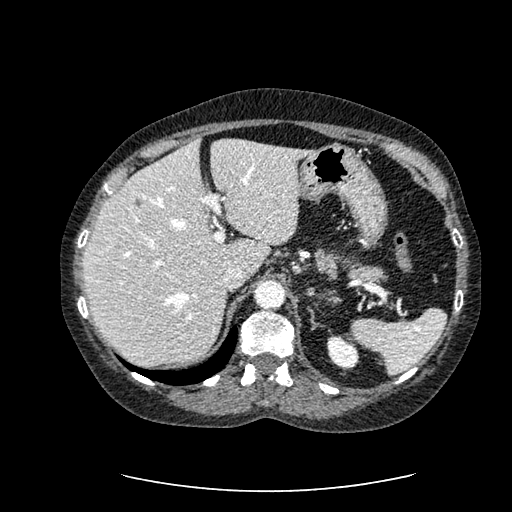
Computed tomography
{
  "focal_liver_lesion": [
    "rect(135, 197, 142, 207)"
  ],
  "kidney": [
    "rect(328, 337, 358, 367)"
  ],
  "liver": [
    "rect(83, 139, 313, 364)"
  ]
}